Image width 35 mm | MRI slice | 35x52 px 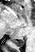

Segmented structures:
• posterior hippocampus: (left=9, top=37, right=24, bottom=46)